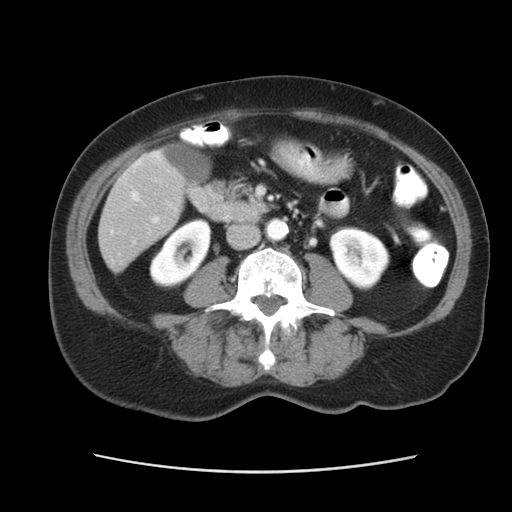
CT image.
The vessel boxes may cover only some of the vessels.
<segmentation>
  <hepatic_vessel>153:218:157:221, 111:231:112:233, 133:193:138:199</hepatic_vessel>
</segmentation>